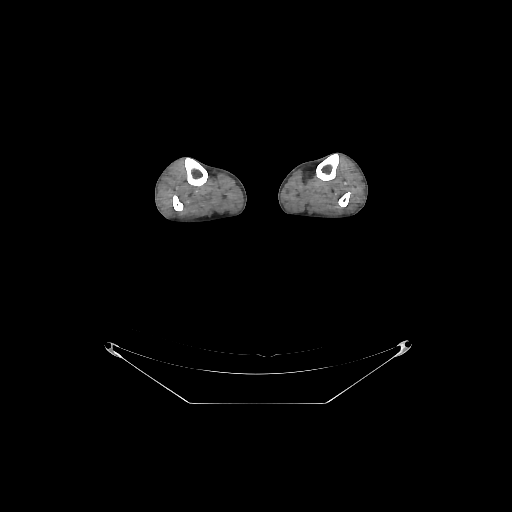 CT; 512x512 px
4 bone regions appear at left=316, top=154, right=338, bottom=180; left=338, top=192, right=350, bottom=206; left=173, top=195, right=182, bottom=210; left=185, top=158, right=207, bottom=186.